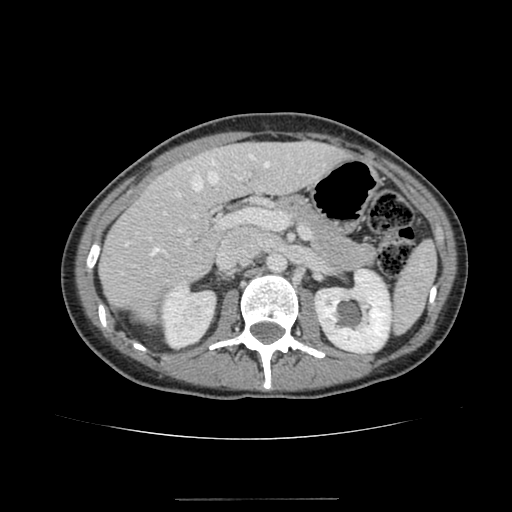 512x512 | CT image
{"kidney": ["(315,269,391,352)", "(162,284,214,347)"], "liver": ["(99,141,348,323)"]}